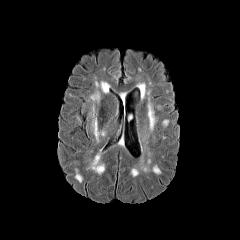
FLAIR MR image.
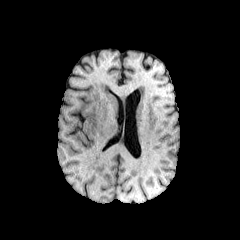
Same slice, T1-weighted MRI.
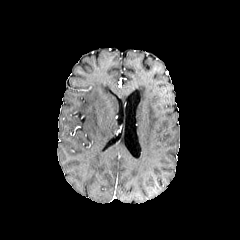
Same slice, post-contrast T1-weighted MR image.
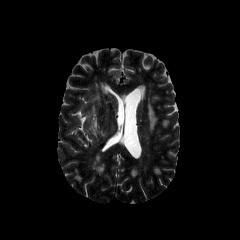
Same slice, T2-weighted magnetic resonance.
Brain
Edema = (x1=93, y1=119, x2=96, y2=137).